Brain. Slice 80/155.
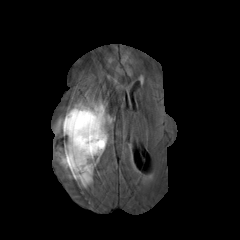
FLAIR magnetic resonance.
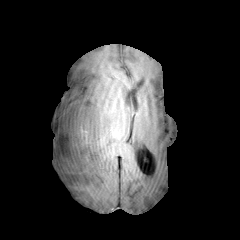
T1-weighted MR image.
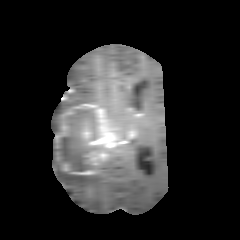
Same slice, post-contrast T1-weighted MRI.
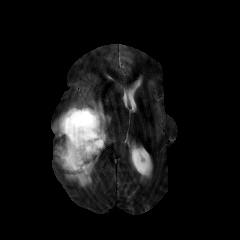
T2-weighted MR image of the same slice.
{
  "edema": [
    "<bbox>54, 157, 93, 188</bbox>",
    "<bbox>60, 87, 107, 115</bbox>"
  ],
  "enhancing_tumor": [
    "<bbox>55, 123, 67, 140</bbox>",
    "<bbox>74, 104, 115, 165</bbox>",
    "<bbox>72, 170, 95, 174</bbox>"
  ],
  "non-enhancing_tumor_core": [
    "<bbox>53, 109, 105, 176</bbox>"
  ]
}